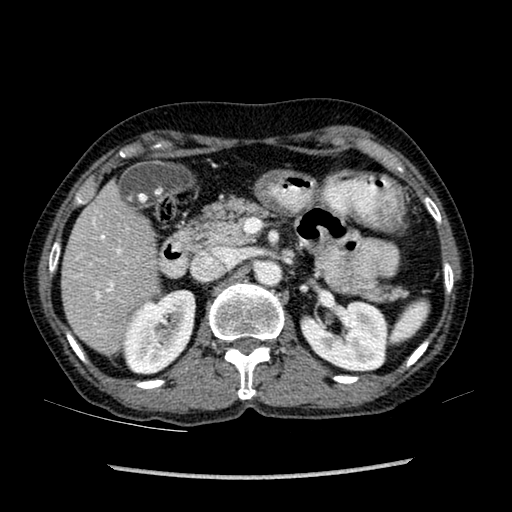
CT slice
2 kidney regions are located at rect(303, 303, 385, 370); rect(124, 291, 194, 373). The liver is located at rect(62, 196, 155, 345).